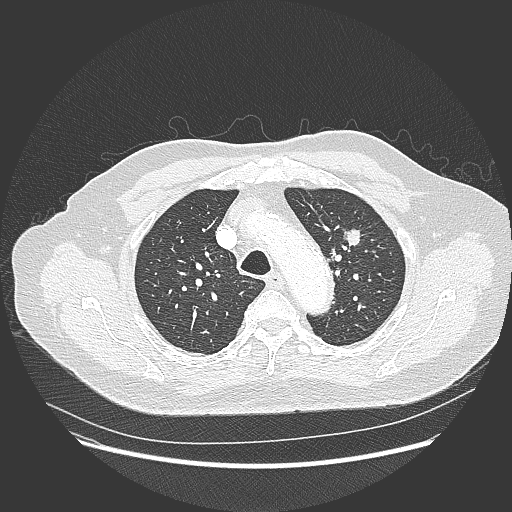 512x512 px; CT
lung tumor: (x1=325, y1=246, x2=337, y2=266), (x1=342, y1=228, x2=359, y2=248)